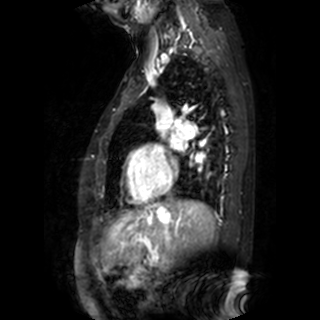

Heart. MR.

Left atrium at {"x1": 169, "y1": 139, "x2": 182, "y2": 149}.